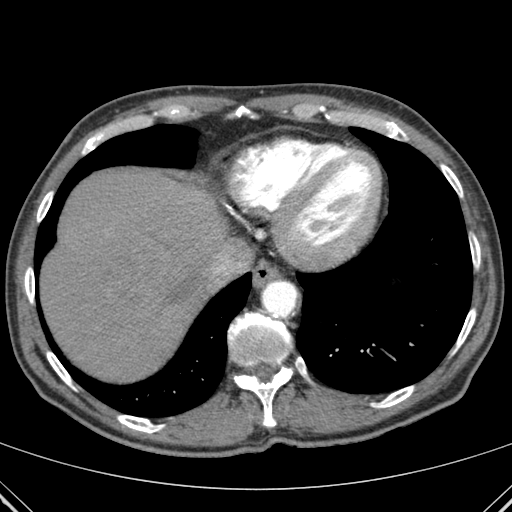

Computed tomography; Abdomen
2 lung regions are located at {"x1": 296, "y1": 127, "x2": 472, "y2": 393}, {"x1": 36, "y1": 124, "x2": 251, "y2": 416}. 13 bone regions are bounded by {"x1": 47, "y1": 351, "x2": 74, "y2": 388}, {"x1": 456, "y1": 309, "x2": 475, "y2": 348}, {"x1": 37, "y1": 192, "x2": 52, "y2": 221}, {"x1": 441, "y1": 164, "x2": 462, "y2": 197}, {"x1": 117, "y1": 415, "x2": 163, "y2": 433}, {"x1": 82, "y1": 132, "x2": 102, "y2": 154}, {"x1": 470, "y1": 236, "x2": 480, "y2": 267}, {"x1": 235, "y1": 106, "x2": 250, "y2": 116}, {"x1": 24, "y1": 267, "x2": 34, "y2": 302}, {"x1": 381, "y1": 121, "x2": 405, "y2": 138}, {"x1": 371, "y1": 386, "x2": 413, "y2": 407}, {"x1": 228, "y1": 313, "x2": 292, "y2": 426}, {"x1": 295, "y1": 357, "x2": 309, "y2": 380}. The liver is located at {"x1": 40, "y1": 168, "x2": 232, "y2": 382}.